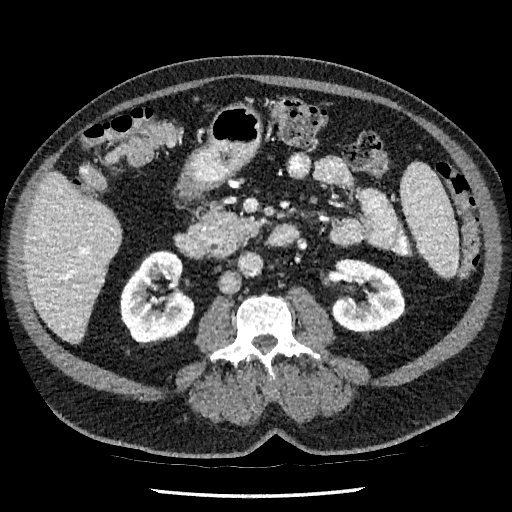
CT image
2 liver regions are bounded by 24, 171, 121, 342; 106, 145, 125, 162. 2 kidney regions are bounded by 330, 260, 403, 330; 121, 252, 193, 341.